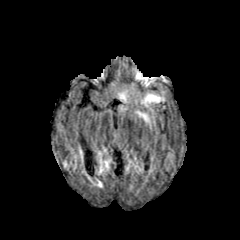
FLAIR MR.
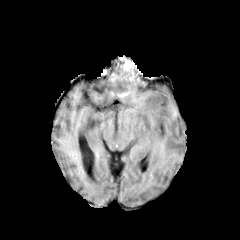
Same slice, T1-weighted MR image.
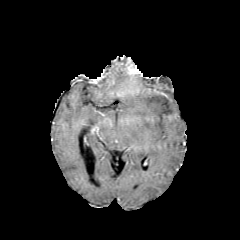
Post-contrast T1-weighted MRI of the same slice.
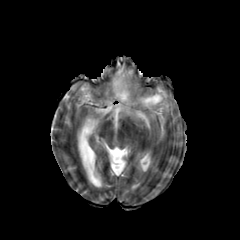
T2-weighted MR.
edema:
  - {"x1": 120, "y1": 91, "x2": 128, "y2": 102}
  - {"x1": 141, "y1": 93, "x2": 162, "y2": 106}
  - {"x1": 137, "y1": 111, "x2": 149, "y2": 122}